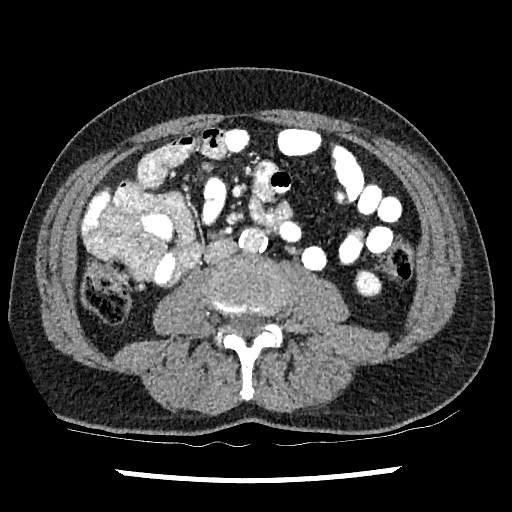
Abdomen | CT

The kidney appears at [357, 272, 379, 293].